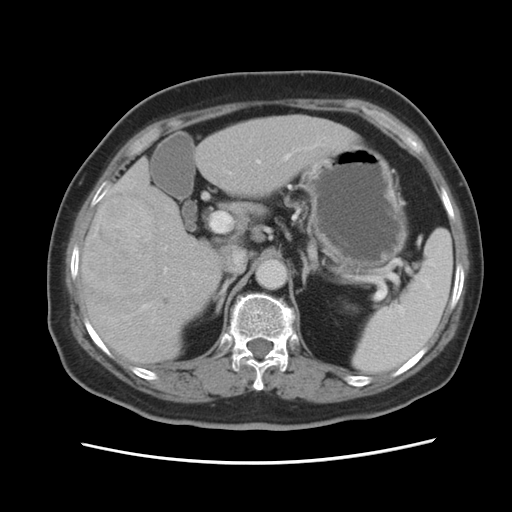

Computed tomography, Abdomen, 512x512
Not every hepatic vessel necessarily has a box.
Liver tumor — <box>82,194,157,294</box>.
Hepatic vessel — <box>303,143,318,149</box>, <box>164,268,167,272</box>, <box>141,304,149,310</box>, <box>284,153,292,159</box>, <box>257,160,260,163</box>, <box>296,149,300,150</box>.